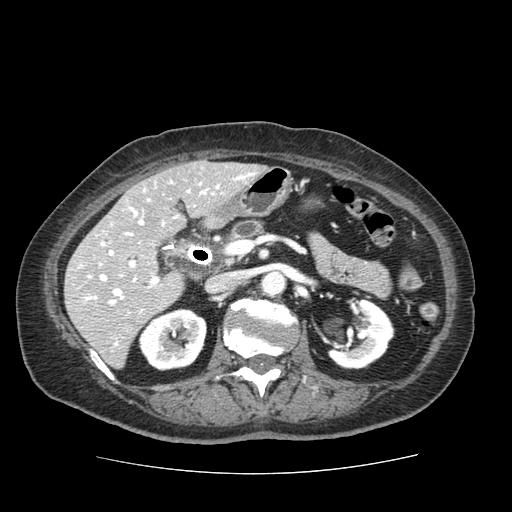
Image size 512x512. CT image.

The pancreas is bounded by (231, 221, 262, 238).